Field of view 350 mm wide, 0.70 mm slice spacing, CT slice, 512x512 px
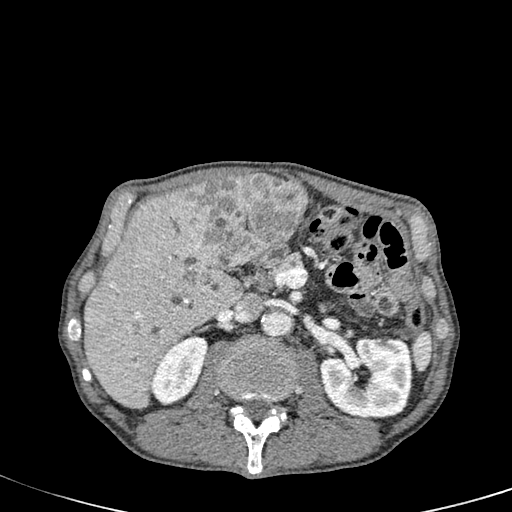 Kidney = (321, 339, 410, 416), (151, 337, 206, 403).
Focal liver lesion = (185, 270, 209, 283), (184, 174, 308, 271).
Liver = (84, 189, 240, 408).